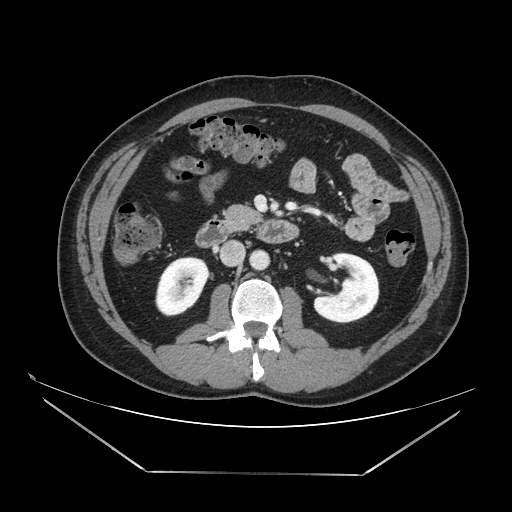 CT
pancreas:
  - {"x1": 223, "y1": 204, "x2": 261, "y2": 232}